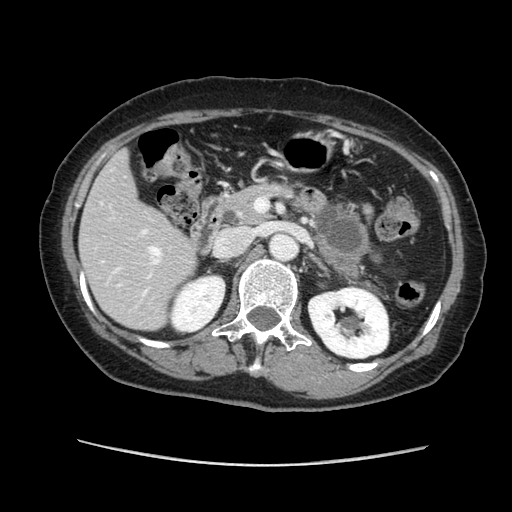
512x512 px; CT
pancreas:
  - 215,181,370,284
pancreatic_tumor:
  - 314,205,362,254